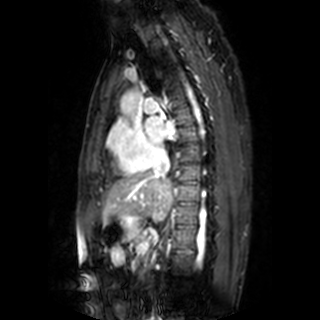

320x320; MRI
left atrium: (x1=144, y1=116, x2=175, y2=144)